FLAIR MR.
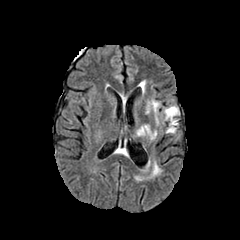
T1-weighted MR.
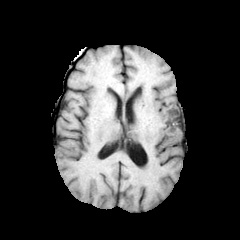
Post-contrast T1-weighted MR.
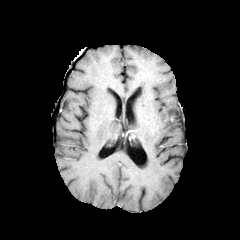
T2-weighted MRI.
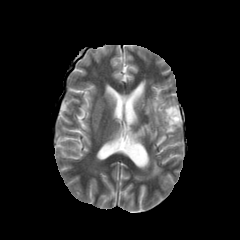
240x240 px
The non-enhancing tumor core is at x1=168 y1=108 x2=177 y2=121. 4 edema regions are located at x1=147 y1=99 x2=179 y2=133, x1=148 y1=162 x2=161 y2=175, x1=139 y1=81 x2=146 y2=95, x1=134 y1=124 x2=157 y2=140.